Liver, CT
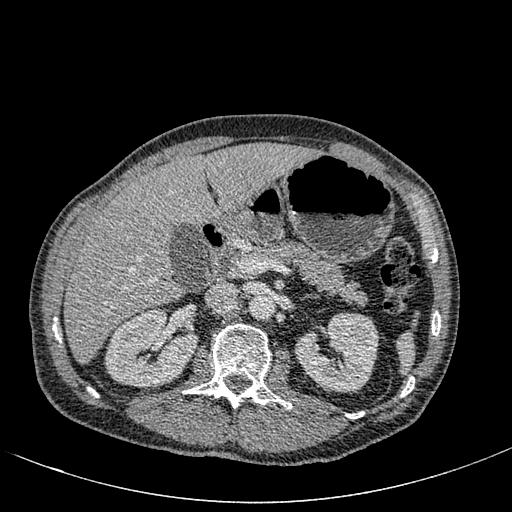 Segmented structures:
- liver: left=64, top=144, right=322, bottom=363
- kidney: left=105, top=309, right=197, bottom=386; left=295, top=313, right=377, bottom=392